CT
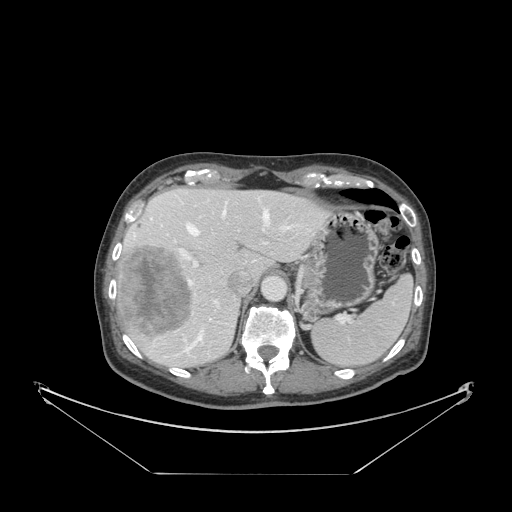 The spleen is located at (x1=312, y1=275, x2=413, y2=366).